CT | Abdomen | Image width 369 mm | Slice index 104
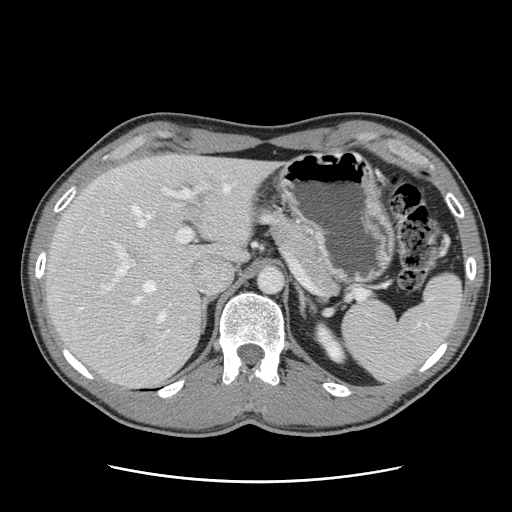

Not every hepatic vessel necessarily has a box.
• hepatic vessel: <bbox>133, 297, 139, 303</bbox>, <bbox>161, 187, 191, 197</bbox>, <bbox>101, 284, 111, 291</bbox>, <bbox>176, 229, 191, 242</bbox>, <bbox>81, 229, 82, 231</bbox>, <bbox>138, 220, 144, 225</bbox>, <bbox>113, 242, 134, 275</bbox>, <bbox>158, 310, 165, 320</bbox>, <bbox>203, 183, 205, 184</bbox>, <bbox>166, 330, 168, 332</bbox>, <bbox>223, 185, 231, 191</bbox>, <bbox>144, 280, 154, 292</bbox>, <bbox>132, 206, 152, 218</bbox>, <bbox>221, 176, 223, 178</bbox>, <bbox>101, 210, 102, 212</bbox>